Slice 113/155
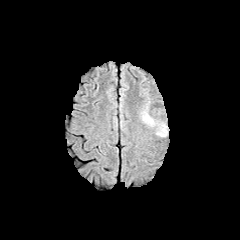
FLAIR MR image.
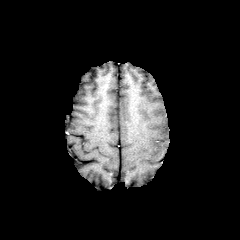
Same slice, T1-weighted MRI.
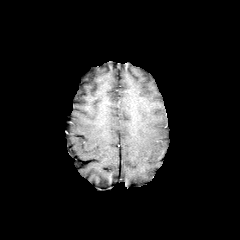
Post-contrast T1-weighted MR.
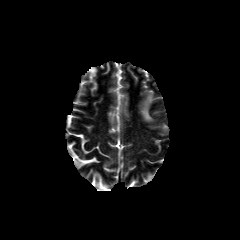
T2-weighted MRI.
The edema is bounded by box=[140, 91, 167, 136].